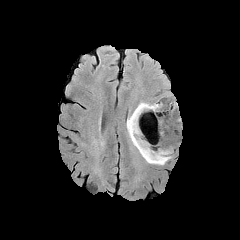
FLAIR MRI.
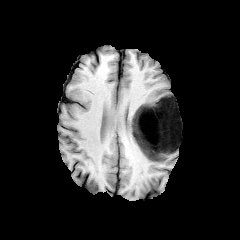
T1-weighted MR.
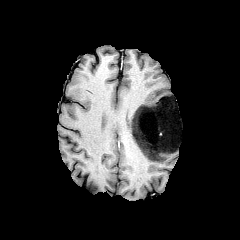
Same slice, post-contrast T1-weighted MR image.
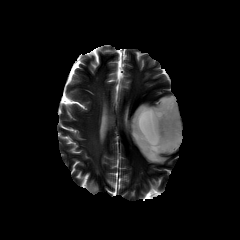
T2-weighted magnetic resonance.
The non-enhancing tumor core is bounded by region(133, 102, 179, 159). 3 edema regions appear at region(127, 102, 174, 164); region(169, 101, 180, 131); region(136, 110, 157, 141).